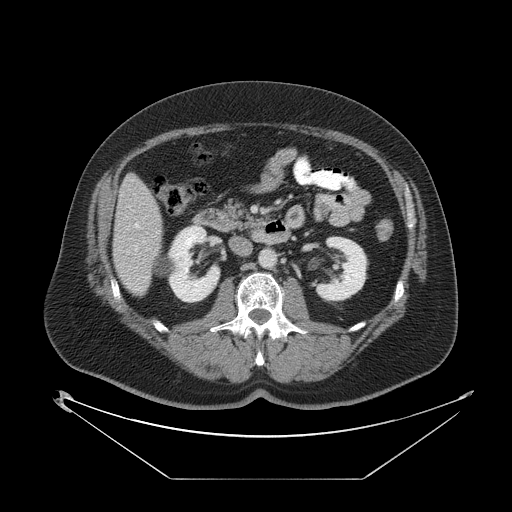
CT image. 512x512. Abdomen.

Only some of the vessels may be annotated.
hepatic vessel: {"x1": 135, "y1": 245, "x2": 138, "y2": 249}, {"x1": 134, "y1": 223, "x2": 140, "y2": 228}, {"x1": 132, "y1": 210, "x2": 134, "y2": 211}